CT image, Slice index 27

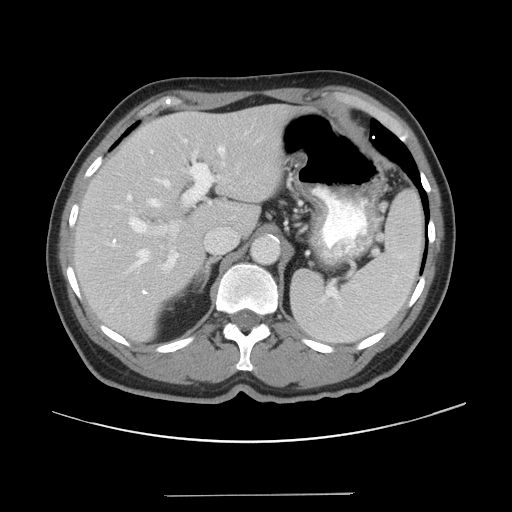
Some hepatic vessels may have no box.
Hepatic vessel = [150,150,153,152], [218,146,224,155], [156,179,169,186], [147,199,160,206], [128,195,131,199], [161,251,178,269], [161,246,162,248], [164,225,166,229], [129,217,146,232], [183,151,219,205], [176,228,178,230], [222,162,224,165], [130,249,149,269], [172,221,174,226].